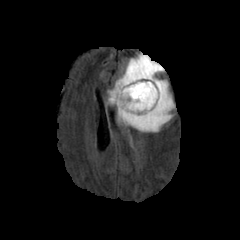
FLAIR MR image.
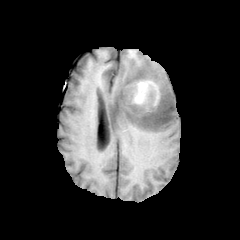
T1-weighted MR.
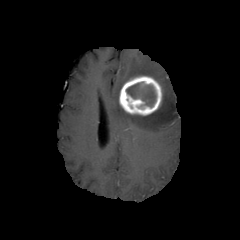
Same slice, post-contrast T1-weighted magnetic resonance.
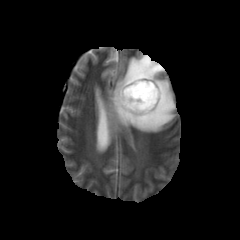
T2-weighted MR image of the same slice.
Head
edema:
  - 110, 54, 174, 131
non-enhancing_tumor_core:
  - 127, 83, 155, 105
enhancing_tumor:
  - 118, 75, 163, 115